Slice 17 of 47. Image size 512x512. CT slice. Abdomen. 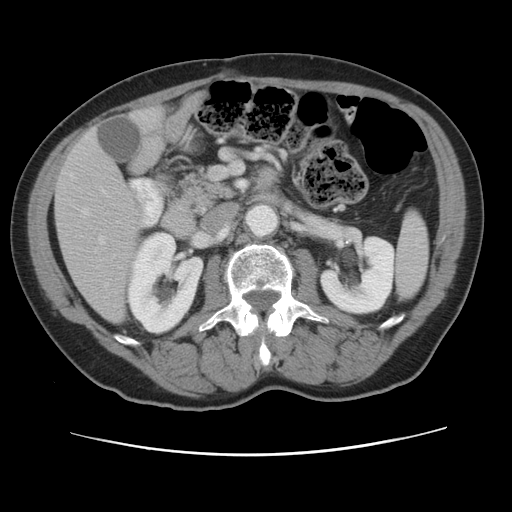

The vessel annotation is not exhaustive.
{"hepatic_vessel": ["left=111, top=315, right=116, bottom=319", "left=115, top=305, right=117, bottom=306"]}